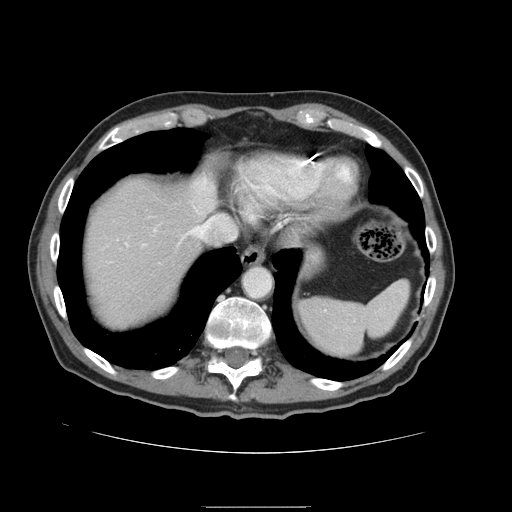
CT scan slice | 512x512 px
spleen: [299, 282, 409, 358]